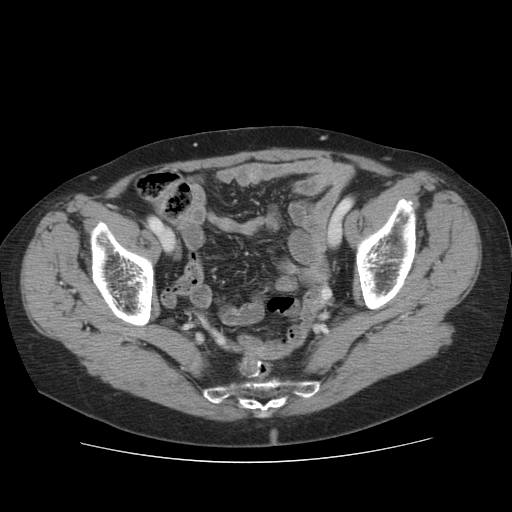
CT scan slice. 512x512 px. {"bone": ["left=191, top=355, right=199, bottom=368", "left=204, top=379, right=319, bottom=413", "left=350, top=198, right=418, bottom=312", "left=88, top=221, right=157, bottom=331"]}